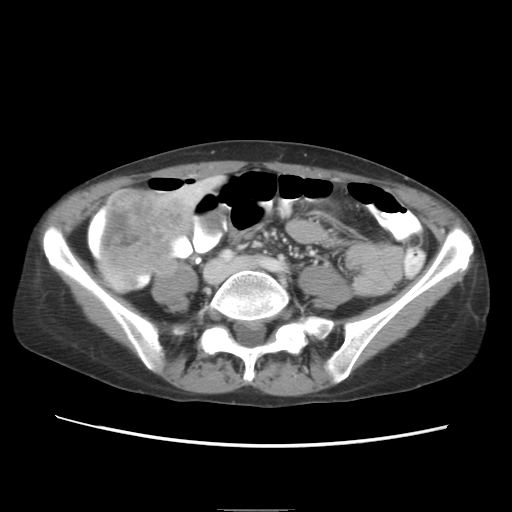

Abdomen. CT scan slice.
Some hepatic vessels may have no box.
Liver tumor: bounding box [100, 190, 190, 289].